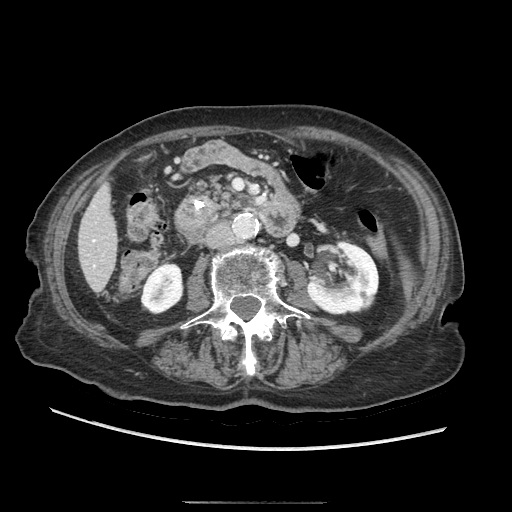
Computed tomography, 512x512

Annotated regions:
* pancreas: {"x1": 194, "y1": 178, "x2": 251, "y2": 213}